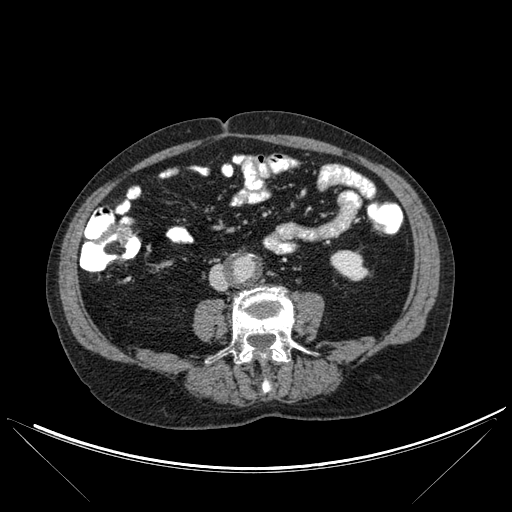
CT.

The kidney is at l=331, t=250, r=367, b=280. The bone lies within l=223, t=287, r=303, b=392.